FLAIR MR image.
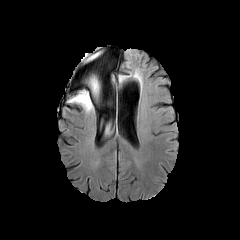
T1-weighted MRI.
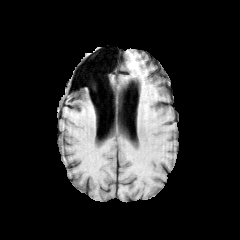
Post-contrast T1-weighted magnetic resonance.
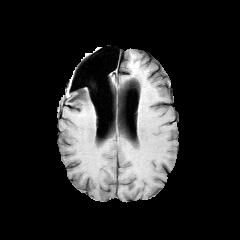
T2-weighted MRI.
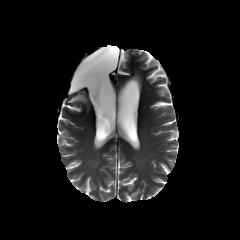
Head, 240x240
Edema: bounding box <box>70,74,101,111</box>.